Computed tomography | Image width 440 mm | Slice 156 of 282 | Chest 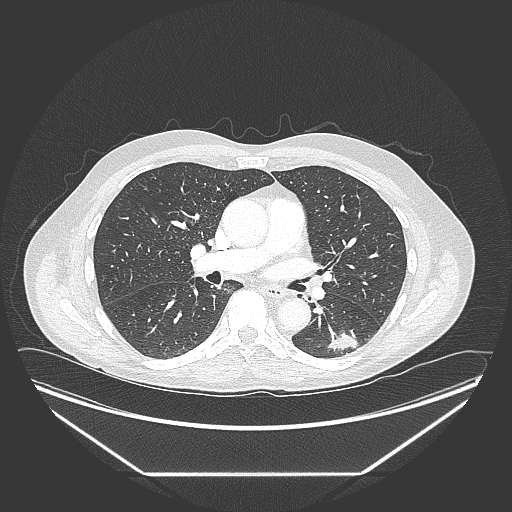
{"lung_tumor": ["left=326, top=327, right=361, bottom=354"]}